Image size 240x240
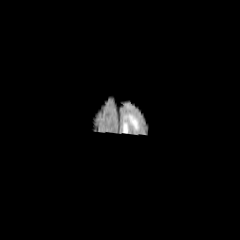
FLAIR MRI.
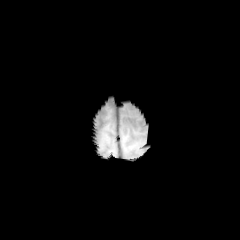
T1-weighted MR.
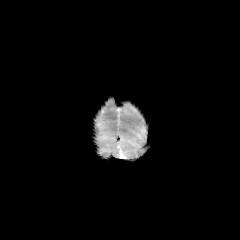
Post-contrast T1-weighted MRI of the same slice.
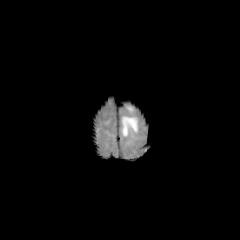
Same slice, T2-weighted magnetic resonance.
edema: 122, 116, 138, 136